FLAIR MR.
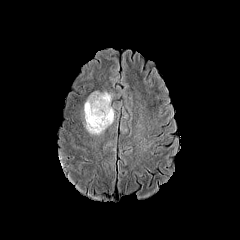
T1-weighted MR image.
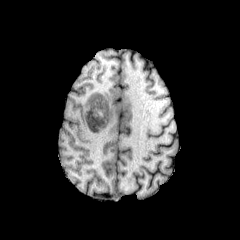
Post-contrast T1-weighted MRI.
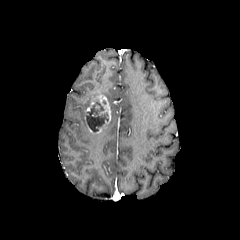
T2-weighted MRI.
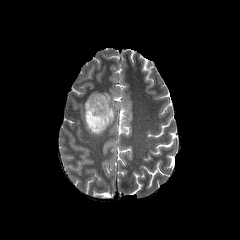
Brain.
Enhancing tumor: [94,94,111,123].
Edema: [83,91,111,115], [109,107,114,124].
Non-enhancing tumor core: [84,100,109,134].